CT scan slice | 512x512 px
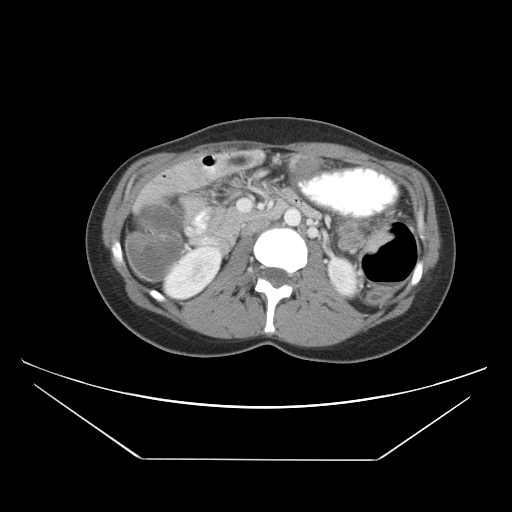

The colon tumor lies within bbox=[362, 226, 393, 254].